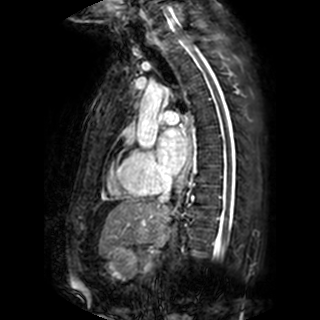

MRI, Cardiac, Image size 320x320
left atrium: <bbox>158, 128, 186, 174</bbox>